Liver, CT scan slice 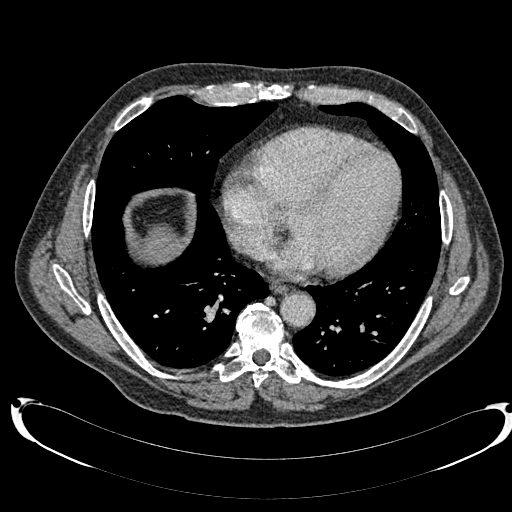
Segmented structures:
- liver: [x1=147, y1=226, x2=178, y2=258]